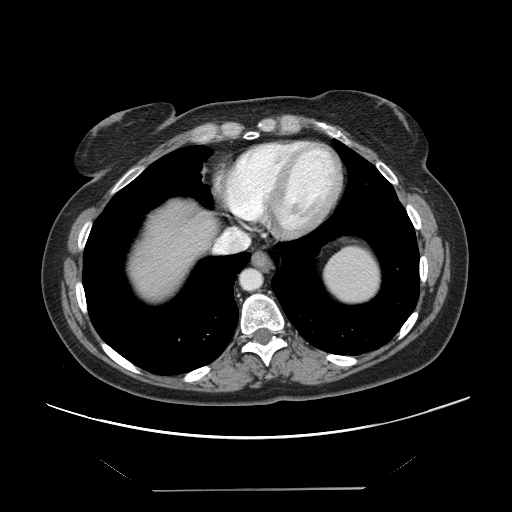
Computed tomography. Abdomen.

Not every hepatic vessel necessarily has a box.
* hepatic vessel: <box>214,228,244,252</box>